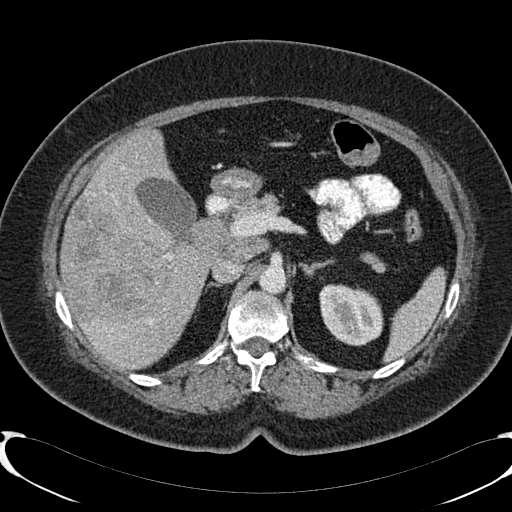

Abdomen. CT image.
liver:
  - [61, 215, 71, 306]
  - [77, 128, 211, 368]
hepatic_lesion:
  - [64, 203, 170, 320]
kidney:
  - [320, 285, 381, 344]